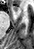
34x49 px; Medial temporal lobe; MR image
The anterior hippocampus is at x1=13, y1=6, x2=17, y2=10.